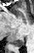
MR; Hippocampus
<segmentation>
  <posterior_hippocampus>x1=12 y1=37 x2=24 y2=47</posterior_hippocampus>
</segmentation>